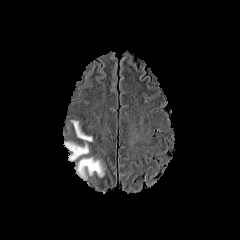
FLAIR MR image.
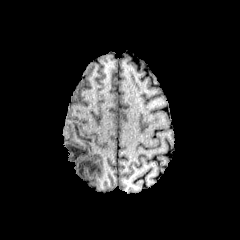
T1-weighted MR of the same slice.
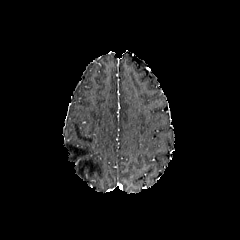
Same slice, post-contrast T1-weighted MR image.
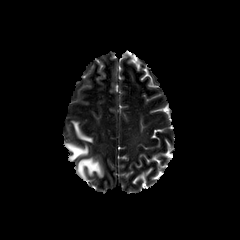
T2-weighted MR image.
240x240.
3 edema regions are located at 69, 120, 92, 142; 63, 141, 89, 161; 74, 157, 103, 180.